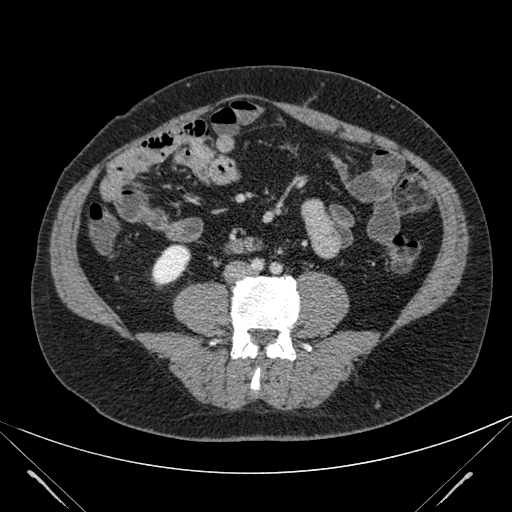
Abdomen; CT image
The kidney lies within l=153, t=246, r=189, b=283.